CT slice | Chest 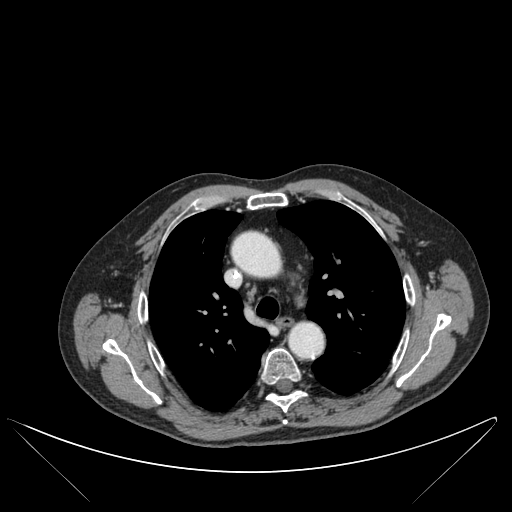
Annotated regions:
• bone: box=[148, 343, 164, 373]; box=[403, 275, 414, 304]; box=[262, 348, 300, 383]; box=[248, 192, 287, 209]; box=[396, 314, 451, 386]; box=[103, 339, 161, 403]; box=[137, 292, 147, 322]; box=[266, 390, 306, 411]; box=[361, 210, 378, 230]; box=[392, 331, 408, 371]
• lung: box=[257, 297, 278, 318]; box=[277, 200, 405, 394]; box=[149, 210, 269, 410]